Slice 442 of 630; CT image; Field of view 330 mm wide, 0.70 mm slice spacing; Liver
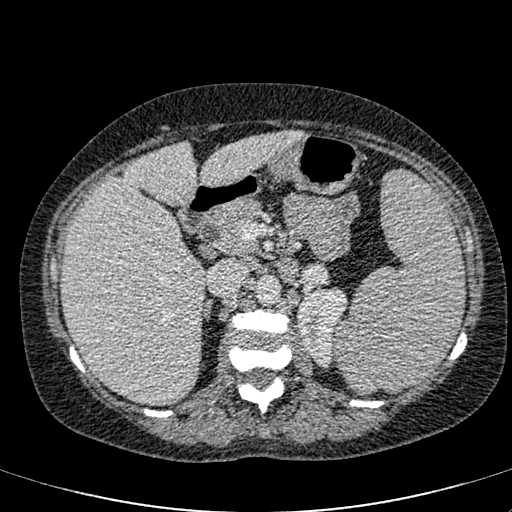

2 liver regions are bounded by 200 131 304 187, 63 142 204 404. The kidney is bounded by 297 289 346 366.